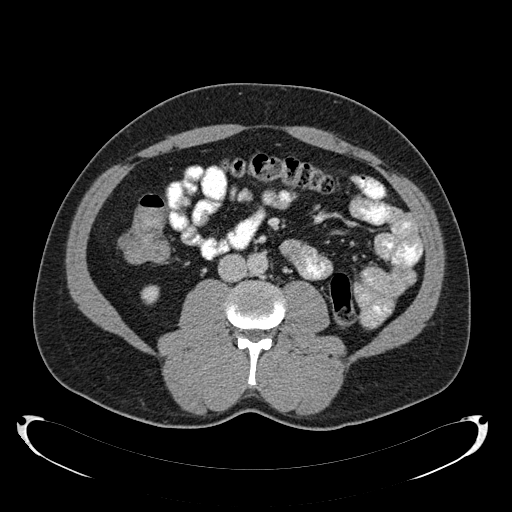 512x512 px | Abdomen | CT scan slice

The kidney appears at x1=142 y1=286 x2=157 y2=302.